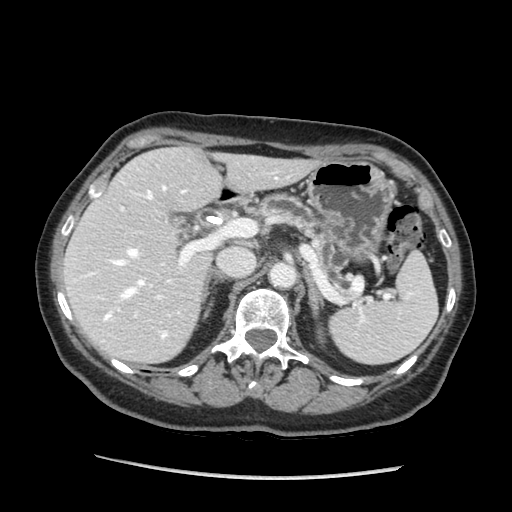

CT scan slice
Segmented structures:
- pancreas: (x1=262, y1=195, x2=349, y2=290)